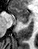 MRI. Hippocampus. Anterior hippocampus: bounding box bbox(9, 7, 28, 21).
Posterior hippocampus: bounding box bbox(20, 21, 28, 24).